Head; Slice 96/155
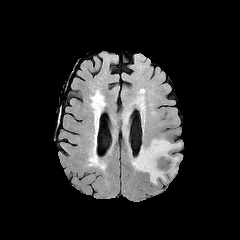
FLAIR MR.
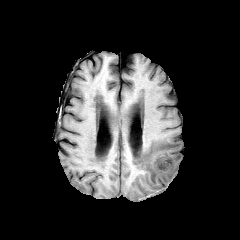
T1-weighted MRI of the same slice.
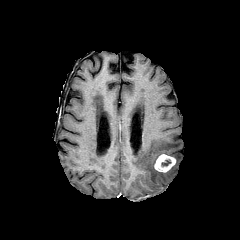
Same slice, post-contrast T1-weighted MR.
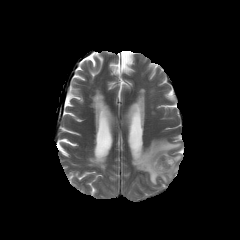
T2-weighted MR image of the same slice.
<segmentation>
  <edema>l=131, t=139, r=181, b=184</edema>
  <enhancing_tumor>l=153, t=153, r=176, b=172</enhancing_tumor>
</segmentation>